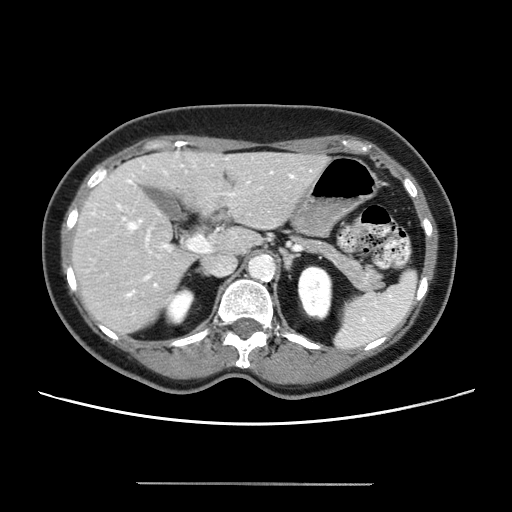
Abdomen. Computed tomography.

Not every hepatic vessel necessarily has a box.
Annotated regions:
* hepatic vessel: 163,245,168,247; 128,221,139,229